Brain.
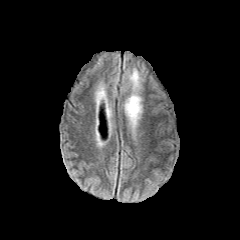
FLAIR MR.
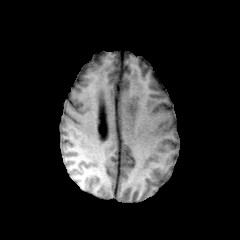
Same slice, T1-weighted magnetic resonance.
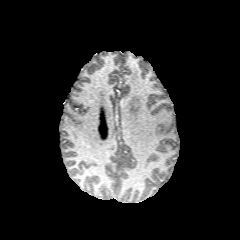
Post-contrast T1-weighted MRI of the same slice.
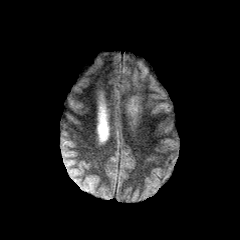
T2-weighted magnetic resonance.
{"edema": ["bbox=[122, 93, 142, 128]", "bbox=[129, 69, 139, 90]"]}